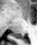
Medial temporal lobe; Magnetic resonance; Image size 37x45
Posterior hippocampus at 13:33:24:38.